Abdomen. Slice index 485. CT scan slice.
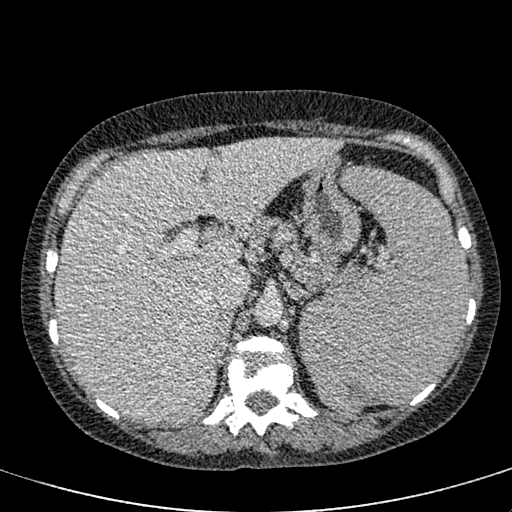

Segmented structures:
• liver: box=[57, 138, 343, 422]